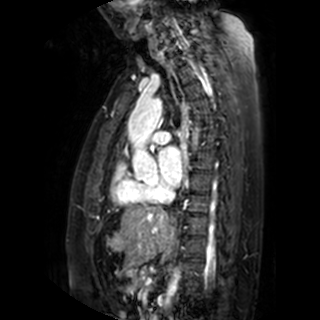 MRI slice
The left atrium is bounded by 159, 146, 182, 185.